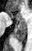
MRI. anterior_hippocampus:
  - x1=8, y1=12, x2=25, y2=23
  - x1=6, y1=9, x2=9, y2=11
posterior_hippocampus:
  - x1=14, y1=24, x2=26, y2=42